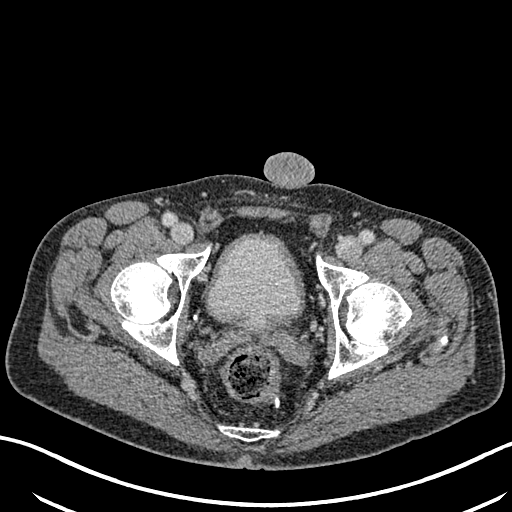

CT. Urinary bladder at 208 235 300 330.